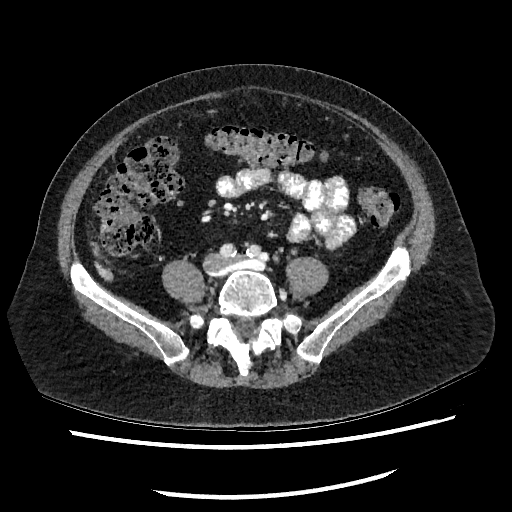 CT scan slice
<segmentation>
  <liver>94,261,111,280</liver>
</segmentation>